Slice 444 of 722, CT, Abdomen

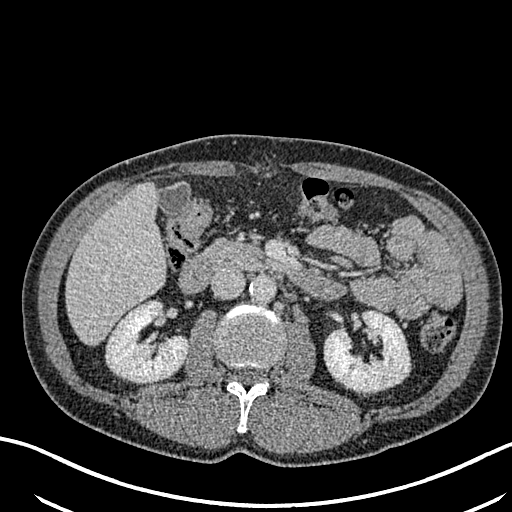

2 kidney regions appear at {"x1": 324, "y1": 311, "x2": 409, "y2": 391}, {"x1": 106, "y1": 302, "x2": 187, "y2": 382}. The liver appears at {"x1": 66, "y1": 181, "x2": 165, "y2": 344}.